Head; Slice index 21
FLAIR MR image.
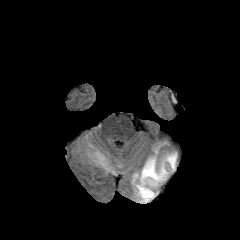
T1-weighted MRI.
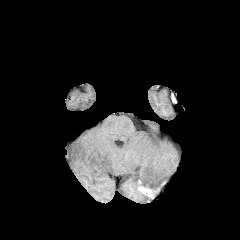
Post-contrast T1-weighted MRI.
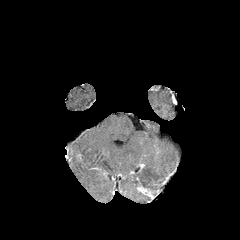
T2-weighted MR image.
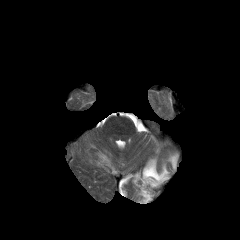
The edema lies within region(131, 144, 177, 203). The non-enhancing tumor core is bounded by region(138, 186, 149, 196).